Slice 88/155
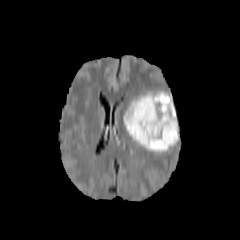
FLAIR magnetic resonance.
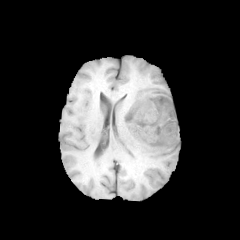
T1-weighted MRI.
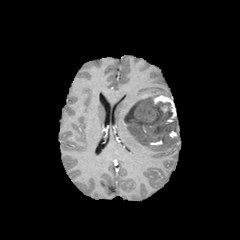
Post-contrast T1-weighted magnetic resonance.
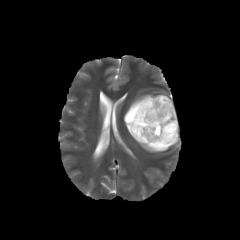
Same slice, T2-weighted MRI.
non-enhancing_tumor_core:
  - 125 97 178 148
enhancing_tumor:
  - 169 128 179 138
  - 153 95 176 124
  - 149 139 162 145
edema:
  - 125 91 160 116
  - 124 121 166 152